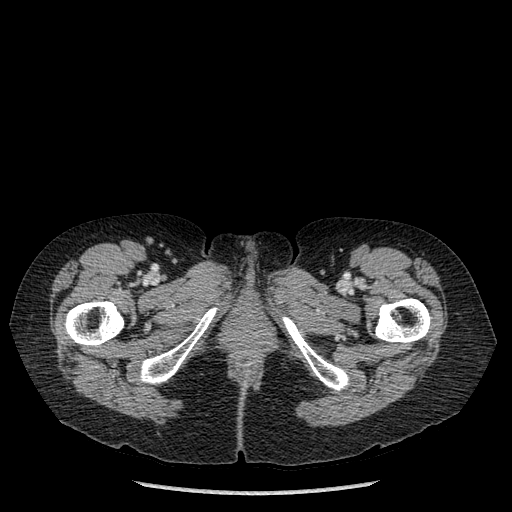

CT
{"bone": ["left=63, top=301, right=123, bottom=347", "left=375, top=298, right=431, bottom=344", "left=140, top=307, right=217, bottom=383", "left=282, top=316, right=349, bottom=390"]}